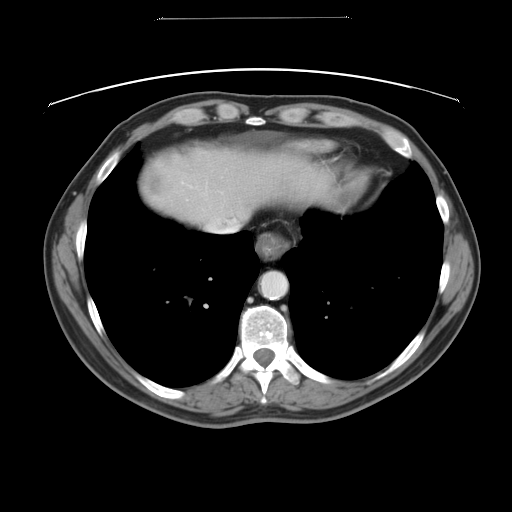

CT; Liver; 512x512

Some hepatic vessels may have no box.
The hepatic vessel is located at (206, 219, 239, 232). The liver tumor lies within (144, 171, 165, 198).